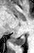 Medial temporal lobe, MR image
Posterior hippocampus: bounding box [14, 34, 24, 45].